FLAIR MR.
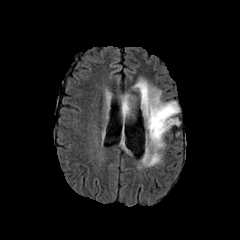
T1-weighted MR.
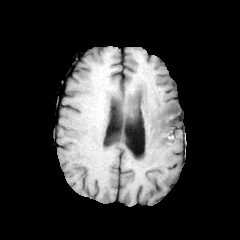
Post-contrast T1-weighted MR image.
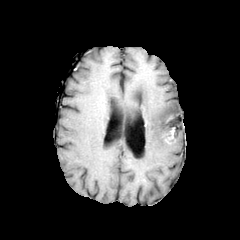
T2-weighted MR.
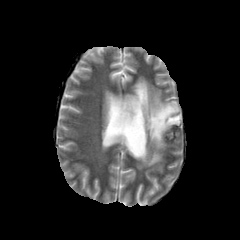
Edema: bounding box rect(120, 78, 180, 167).
Non-enhancing tumor core: bounding box rect(150, 104, 178, 133).